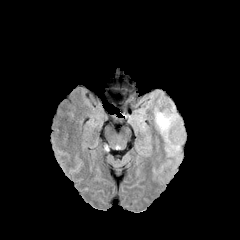
FLAIR MR image.
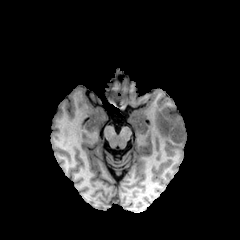
T1-weighted magnetic resonance.
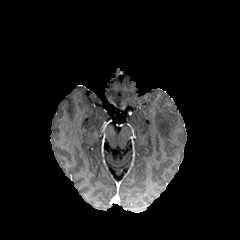
Post-contrast T1-weighted MRI.
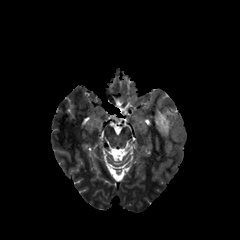
T2-weighted magnetic resonance.
Edema: x1=154, y1=109, x2=173, y2=140.